Abdomen | CT slice | Slice 447/917
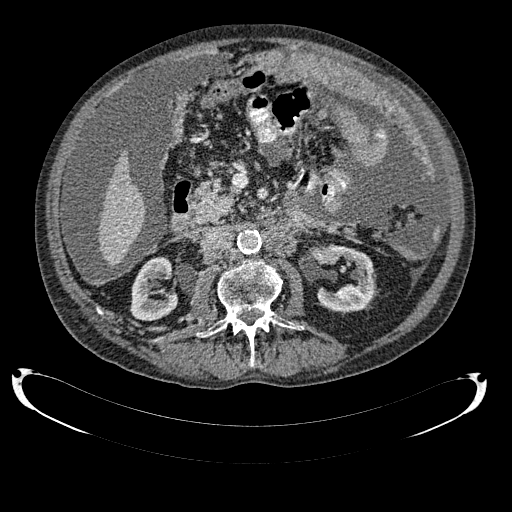 Kidney = left=314, top=245, right=374, bottom=311; left=131, top=257, right=177, bottom=320.
Liver = left=99, top=152, right=145, bottom=265.